240x240 | Head | Slice index 60
FLAIR MRI.
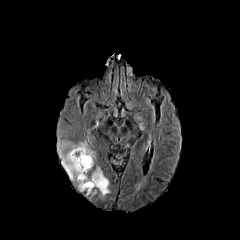
T1-weighted MRI.
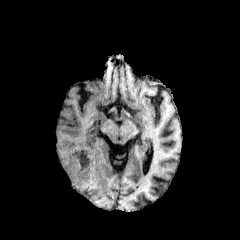
Post-contrast T1-weighted MR.
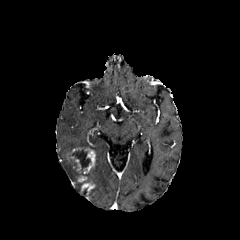
T2-weighted magnetic resonance.
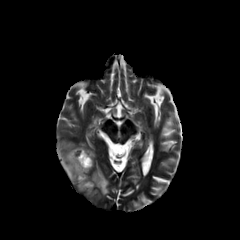
{
  "edema": [
    "x1=60 y1=141 x2=109 y2=197"
  ],
  "enhancing_tumor": [
    "x1=81 y1=182 x2=95 y2=194",
    "x1=83 y1=148 x2=95 y2=173",
    "x1=77 y1=175 x2=87 y2=181"
  ],
  "non-enhancing_tumor_core": [
    "x1=72 y1=148 x2=91 y2=168"
  ]
}